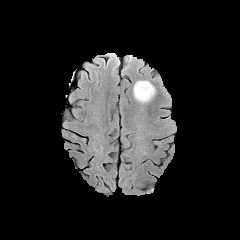
FLAIR MR.
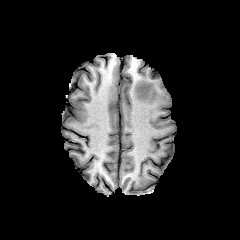
Same slice, T1-weighted MR image.
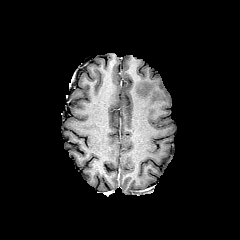
Same slice, post-contrast T1-weighted MRI.
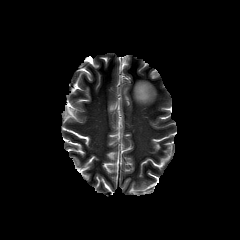
T2-weighted MRI.
The edema appears at [x1=133, y1=80, x2=155, y2=103].